Slice index 78; Head
FLAIR MR.
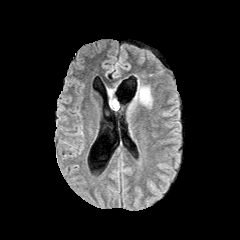
T1-weighted magnetic resonance.
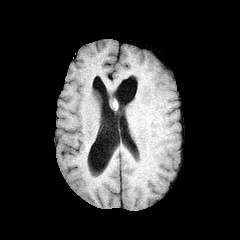
Post-contrast T1-weighted MR.
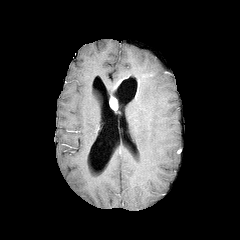
T2-weighted MRI.
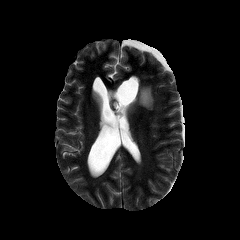
The enhancing tumor is located at <box>109,96,117,110</box>. 2 edema regions are bounded by <box>128,78,153,107</box>, <box>107,88,121,109</box>.